CT image
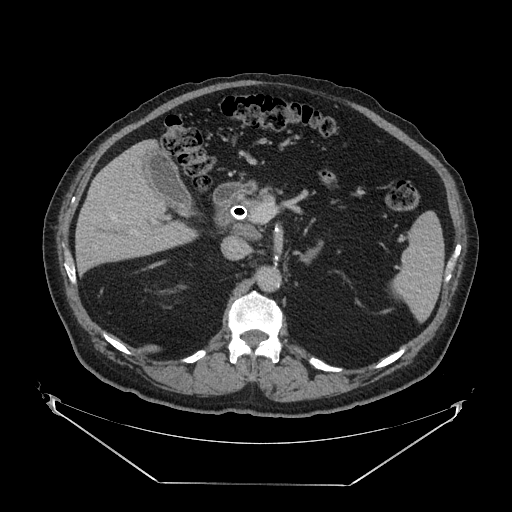 The pancreas lies within [244, 188, 271, 210].